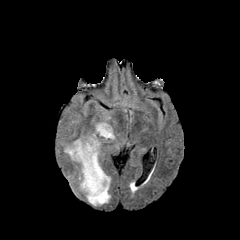
FLAIR magnetic resonance.
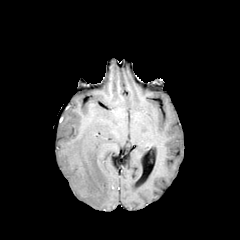
T1-weighted magnetic resonance.
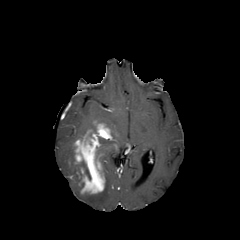
Post-contrast T1-weighted MR image.
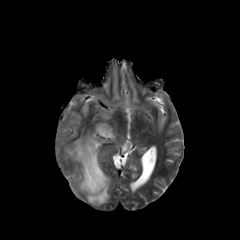
T2-weighted magnetic resonance.
Head; Image size 240x240
non-enhancing_tumor_core:
  - [x1=78, y1=160, x2=90, y2=180]
edema:
  - [x1=98, y1=111, x2=116, y2=139]
  - [x1=76, y1=166, x2=83, y2=191]
  - [x1=65, y1=175, x2=77, y2=195]
  - [x1=84, y1=170, x2=111, y2=206]
  - [x1=64, y1=141, x2=75, y2=162]
enhancing_tumor:
  - [x1=74, y1=120, x2=115, y2=193]